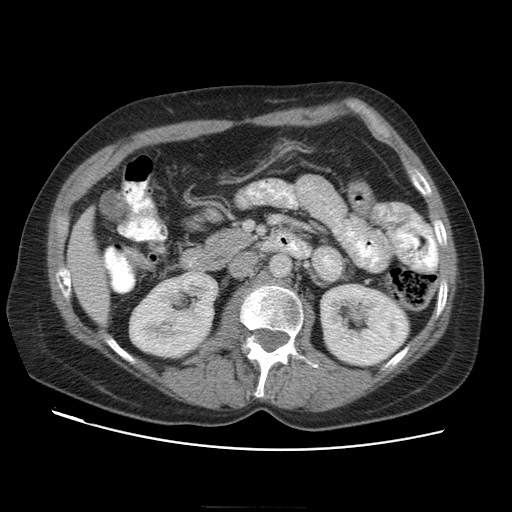

CT slice

<segmentation>
  <pancreas>l=195, t=225, r=257, b=273</pancreas>
</segmentation>